512x512 | Image width 388 mm | CT image
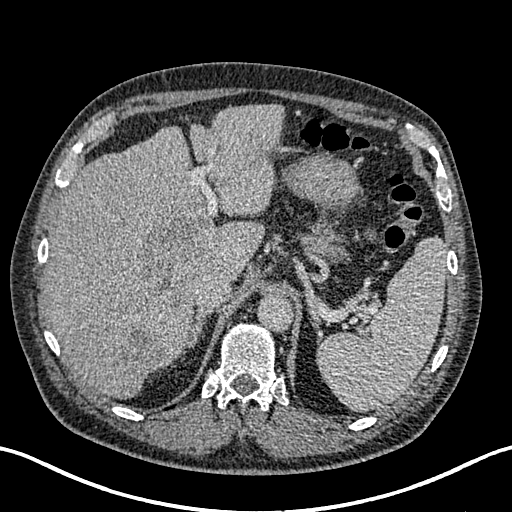
2 liver regions appear at (191,105,284,215), (45,126,264,398). 3 liver lesion regions are bounded by (231,151,264,183), (139,217,214,310), (121,329,162,379).